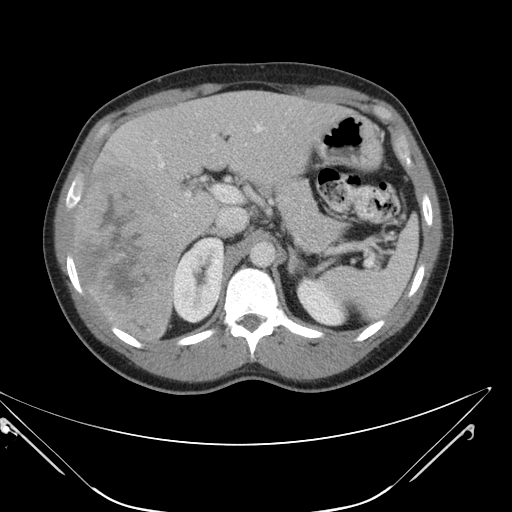
512x512 px | CT image

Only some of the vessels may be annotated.
Hepatic vessel: region(282, 126, 283, 127); region(158, 155, 164, 167); region(189, 130, 191, 132); region(174, 213, 176, 216); region(185, 193, 192, 201); region(213, 185, 241, 201); region(253, 124, 262, 131); region(218, 208, 243, 229); region(212, 149, 213, 150); region(153, 140, 156, 143).
Liver tumor: region(74, 173, 182, 339).